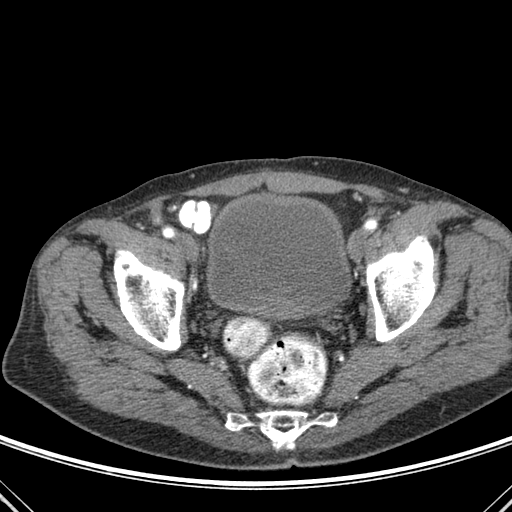
CT image; Lower abdomen
urinary bladder: bbox(203, 199, 351, 313) | bone: bbox(225, 413, 252, 430); bbox(256, 410, 337, 448); bbox(366, 236, 435, 341); bbox(114, 250, 184, 350)